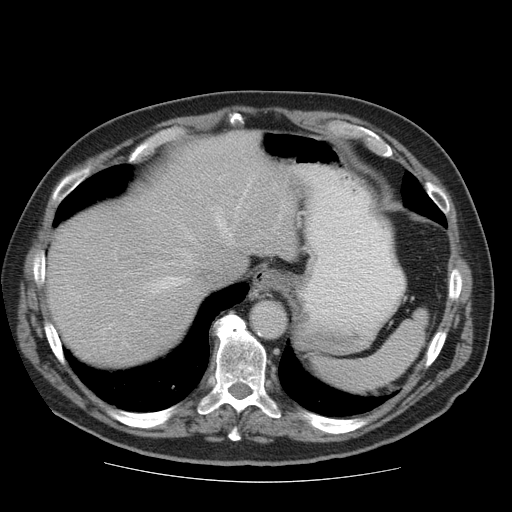

Abdomen; Image size 512x512; CT slice

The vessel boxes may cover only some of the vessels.
{
  "partial": true,
  "hepatic_vessel": {
    "n_total": 24,
    "boxes": [
      "bbox=[235, 198, 242, 209]",
      "bbox=[157, 261, 184, 266]",
      "bbox=[178, 248, 191, 262]",
      "bbox=[234, 214, 237, 221]",
      "bbox=[278, 213, 282, 218]",
      "bbox=[211, 205, 233, 245]",
      "bbox=[273, 227, 276, 230]",
      "bbox=[119, 285, 120, 291]",
      "bbox=[148, 277, 188, 292]",
      "bbox=[221, 196, 224, 200]",
      "bbox=[280, 200, 284, 210]",
      "bbox=[185, 229, 196, 243]",
      "bbox=[123, 342, 126, 344]",
      "bbox=[219, 177, 221, 179]",
      "bbox=[110, 323, 114, 324]"
    ]
  }
}